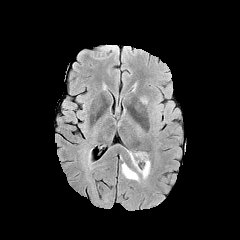
FLAIR MR image.
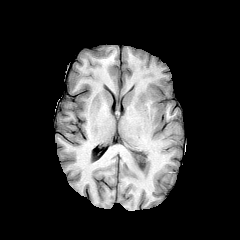
T1-weighted MRI.
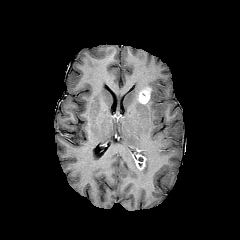
Same slice, post-contrast T1-weighted MRI.
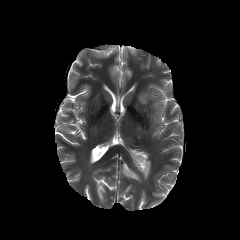
T2-weighted MR.
2 edema regions appear at left=121, top=162, right=139, bottom=182; left=127, top=150, right=150, bottom=179. 2 enhancing tumor regions are bounded by left=135, top=154, right=146, bottom=168; left=137, top=87, right=150, bottom=103.